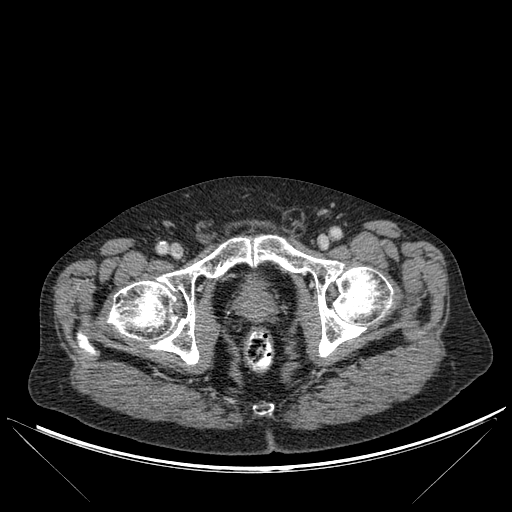

CT image.

3 bone regions are located at <bbox>253, 404, 273, 414</bbox>, <bbox>78, 333, 94, 354</bbox>, <bbox>107, 235, 392, 364</bbox>.